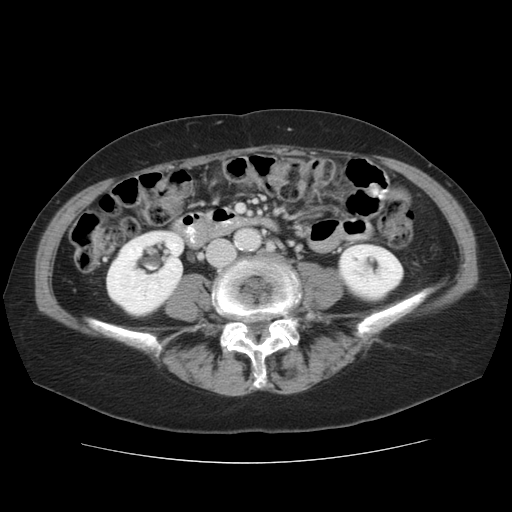
CT scan slice, Abdomen

bone:
  - rect(356, 288, 432, 340)
  - rect(212, 252, 299, 387)
  - rect(87, 319, 164, 356)
kidney:
  - rect(107, 232, 184, 314)
  - rect(340, 245, 402, 298)